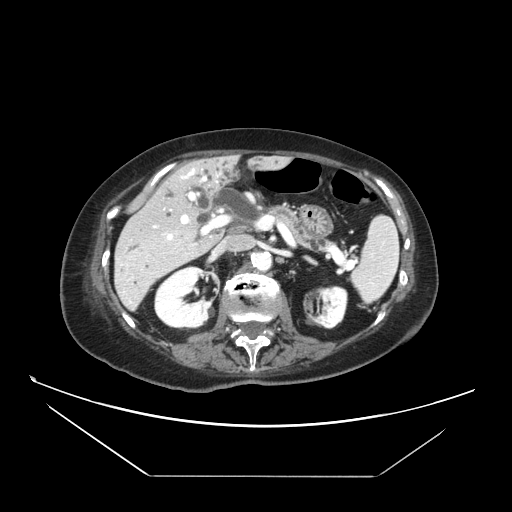 CT
Findings:
- pancreas: x1=270, y1=207, x2=328, y2=251